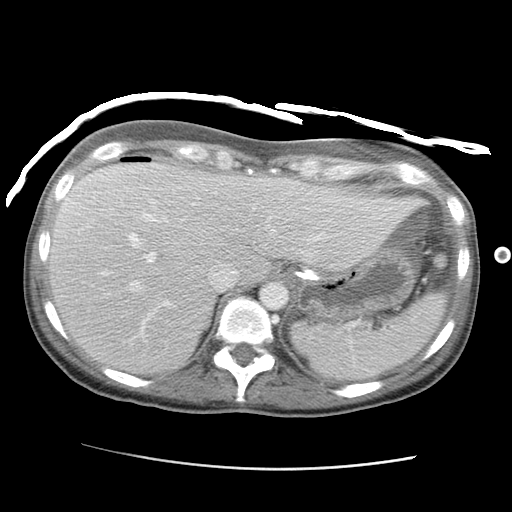 CT slice
liver:
  - 47 162 429 373